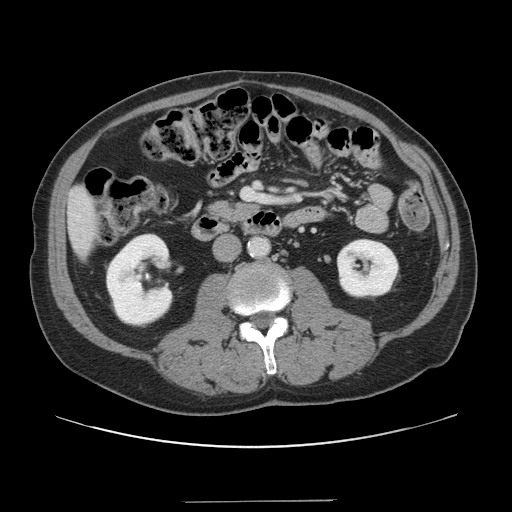 CT scan slice
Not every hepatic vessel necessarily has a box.
Findings:
• hepatic vessel: (x1=243, y1=189, x2=267, y2=201)